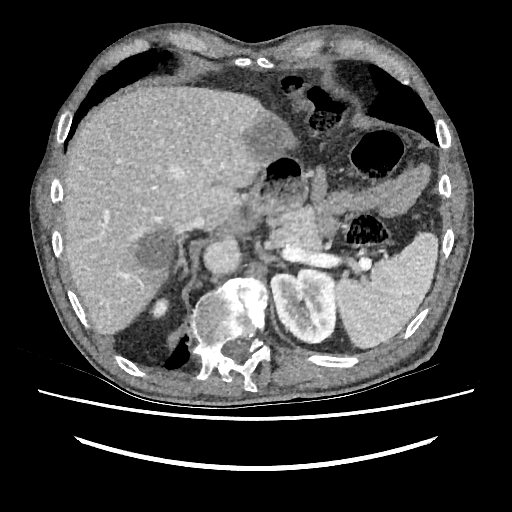
CT scan slice
Liver: bounding box x1=63, y1=85, x2=273, y2=333; x1=284, y1=122, x2=298, y2=150.
Hepatic lesion: bounding box x1=243, y1=114, x2=293, y2=160; x1=128, y1=226, x2=174, y2=288.
Kidney: bounding box x1=271, y1=270, x2=339, y2=342; x1=154, y1=302, x2=165, y2=314.